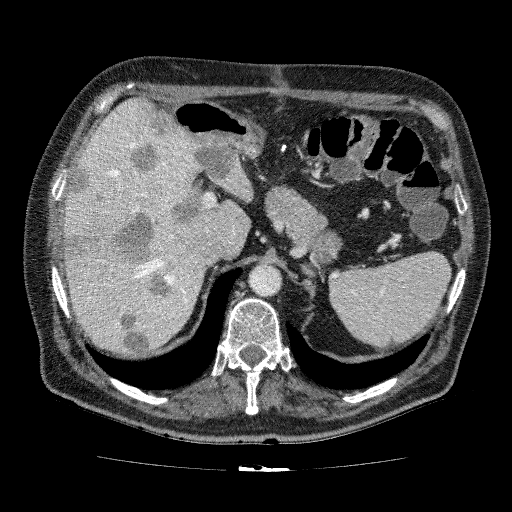 CT image. {
  "focal_liver_lesion": [
    "(126,140,166,175)",
    "(142,271,177,301)",
    "(63,211,156,265)",
    "(67,163,92,197)",
    "(189,137,239,182)",
    "(119,311,151,356)",
    "(167,181,206,229)",
    "(93,193,103,205)"
  ],
  "liver": [
    "(213,159,253,202)",
    "(63,96,250,355)"
  ]
}